Head; Image size 240x240
FLAIR magnetic resonance.
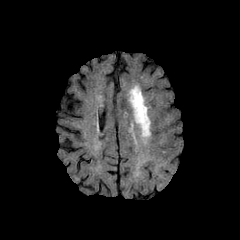
T1-weighted MRI.
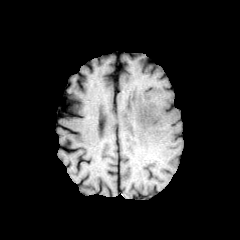
Post-contrast T1-weighted MR image.
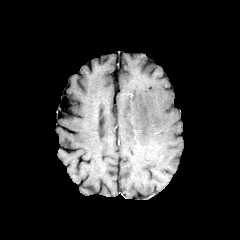
T2-weighted magnetic resonance.
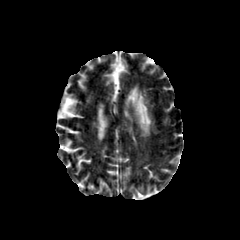
edema: <bbox>128, 85, 151, 141</bbox>